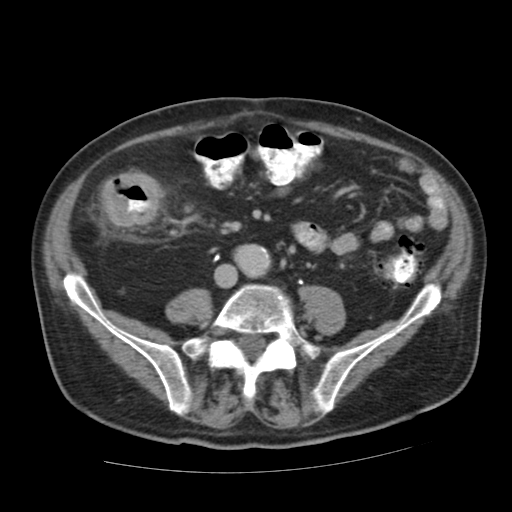
CT slice
Annotated regions:
* colon tumor: (x1=102, y1=172, x2=158, y2=225)